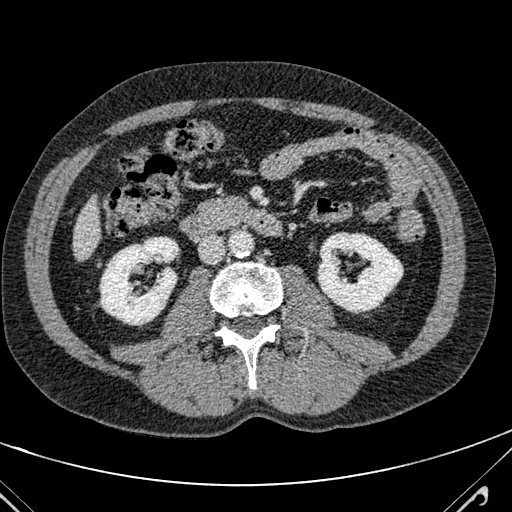 Abdomen. CT.
Liver: region(74, 200, 99, 258).